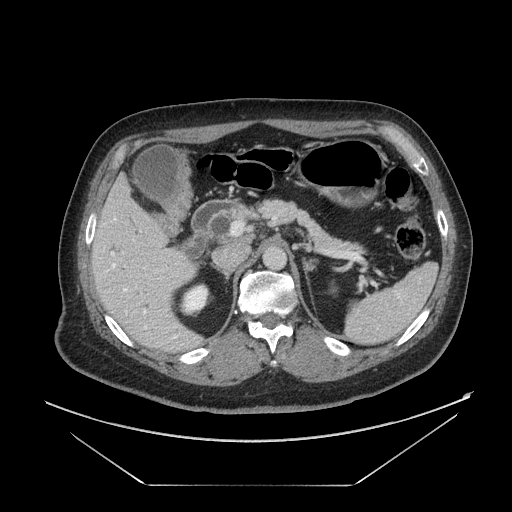 CT scan slice
The pancreas is at bbox=[240, 200, 367, 254].